CT image

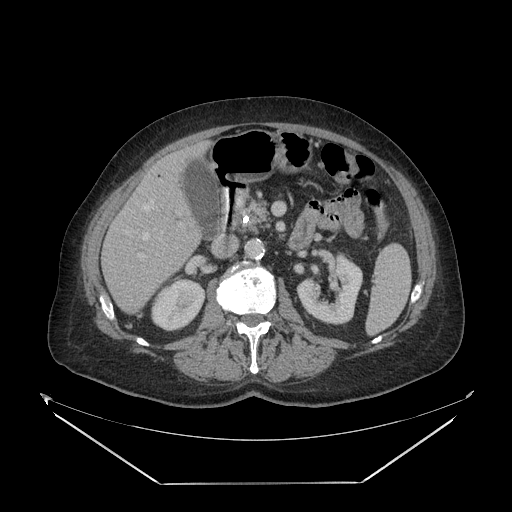

pancreas: region(246, 200, 270, 233) | pancreatic tumor: region(253, 205, 266, 220)